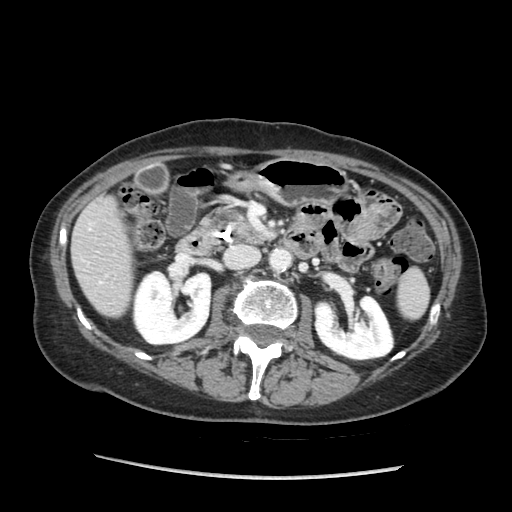 CT image
Pancreas at box=[211, 208, 266, 242].